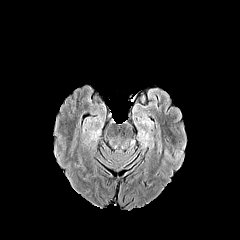
FLAIR MR image.
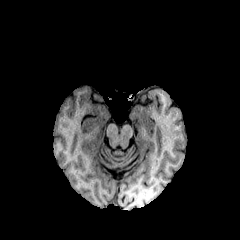
T1-weighted MR of the same slice.
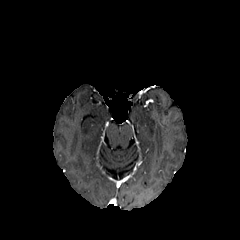
Post-contrast T1-weighted MR image.
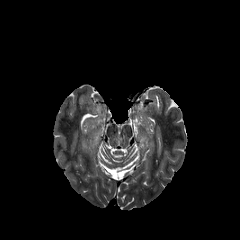
T2-weighted MR.
Image size 240x240
<segmentation>
  <edema>141, 133, 153, 146</edema>
</segmentation>